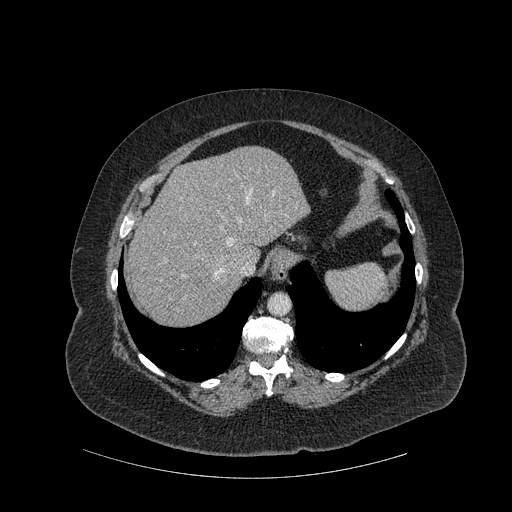 Computed tomography, 512x512 px, Abdomen
{
  "bone": [
    "415, 263, 422, 283",
    "406, 214, 414, 232",
    "111, 270, 117, 289",
    "325, 373, 343, 381",
    "201, 379, 219, 387",
    "249, 355, 292, 395",
    "385, 334, 405, 358",
    "243, 317, 293, 352",
    "139, 354, 163, 375"
  ],
  "liver": [
    "129, 145, 309, 327"
  ],
  "lung": [
    "288, 190, 415, 372",
    "118, 266, 261, 380"
  ]
}